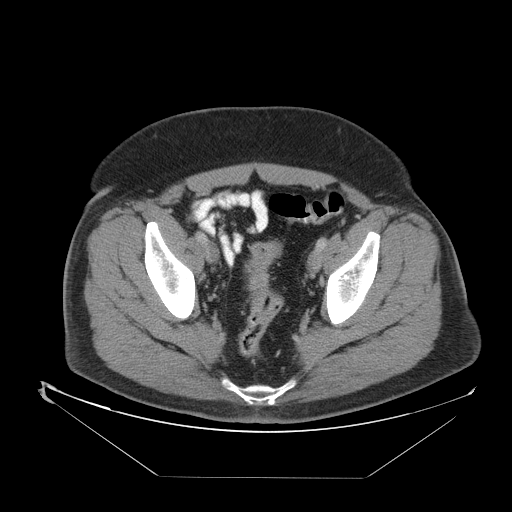

CT scan slice
Segmented structures:
* colon tumor: (x1=249, y1=242, x2=281, y2=290)